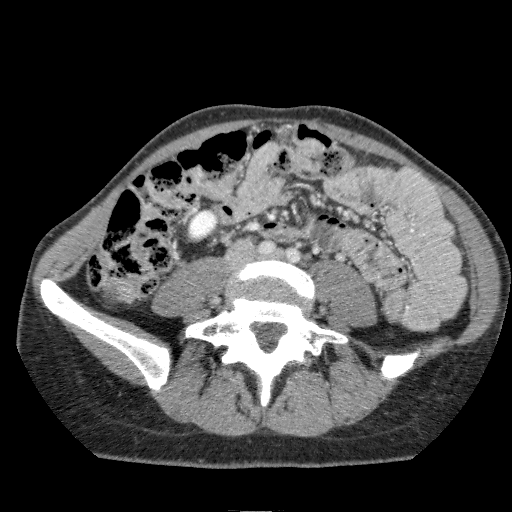 CT scan slice | 512x512
Kidney: 190, 211, 215, 236.